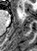

MRI. Hippocampus.

The anterior hippocampus is bounded by [16, 7, 21, 12].